Slice 103 of 155
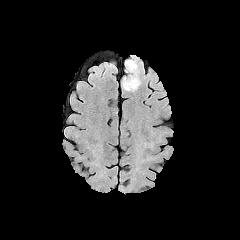
FLAIR magnetic resonance.
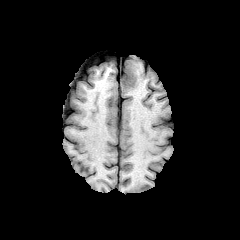
Same slice, T1-weighted MR image.
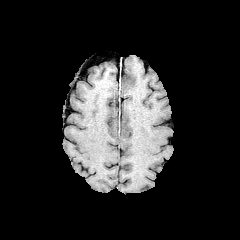
Post-contrast T1-weighted MR image.
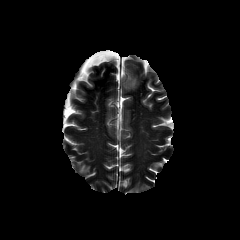
T2-weighted MRI.
edema: 122:60:140:91